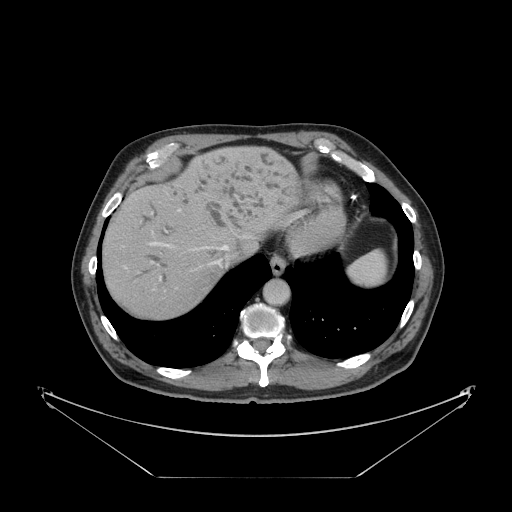
CT
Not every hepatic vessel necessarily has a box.
Segmented structures:
- hepatic vessel: 188 237 230 251, 207 254 230 266, 239 235 252 238, 159 277 160 279, 146 243 171 246